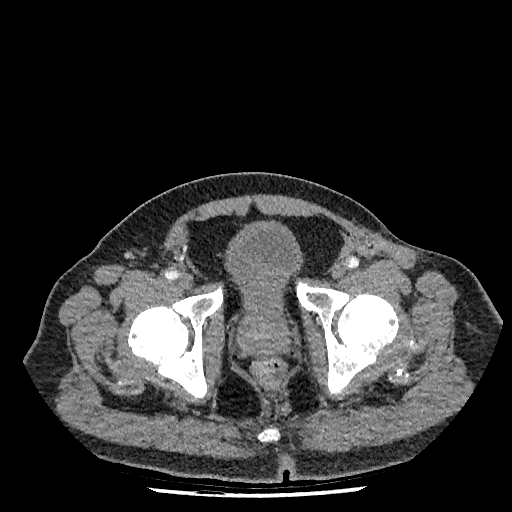
Computed tomography
• urinary bladder: box=[224, 224, 303, 320]